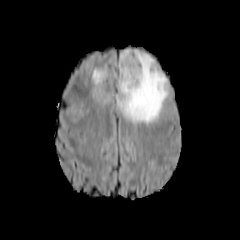
FLAIR MR.
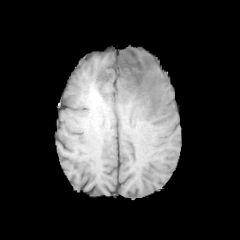
Same slice, T1-weighted MRI.
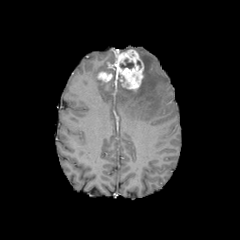
Post-contrast T1-weighted MR image.
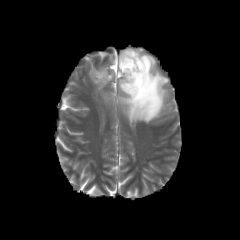
T2-weighted MRI.
Image size 240x240.
<segmentation>
  <edema>118:50:168:125, 92:68:108:84</edema>
  <enhancing_tumor>97:71:112:81, 108:48:144:89</enhancing_tumor>
  <non-enhancing_tumor_core>120:58:134:69</non-enhancing_tumor_core>
</segmentation>